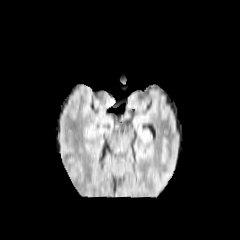
FLAIR magnetic resonance.
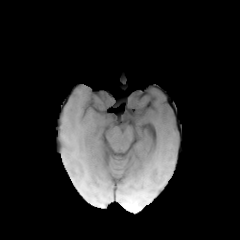
T1-weighted MR of the same slice.
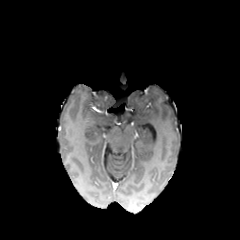
Post-contrast T1-weighted MR.
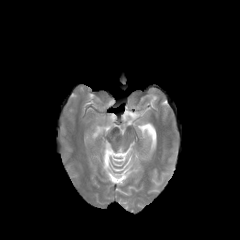
Same slice, T2-weighted MR.
Head, Image size 240x240
Non-enhancing tumor core — {"x1": 93, "y1": 91, "x2": 112, "y2": 108}.